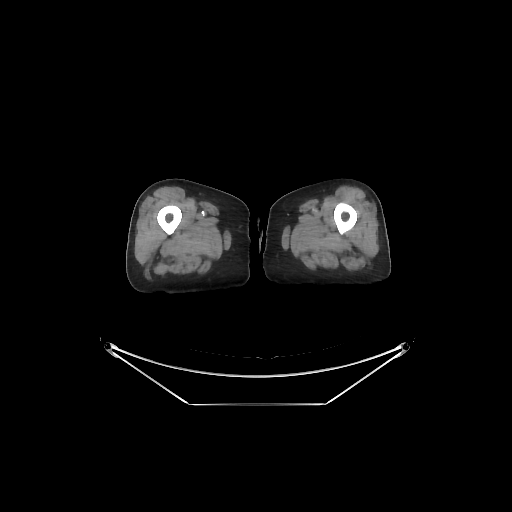
CT image

2 bone regions are located at 157:204:181:234, 334:202:356:234.